240x240. Brain.
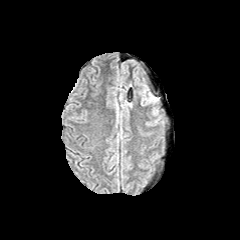
FLAIR magnetic resonance.
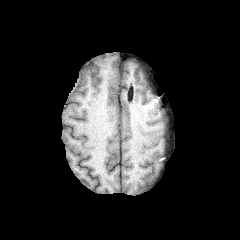
Same slice, T1-weighted MR image.
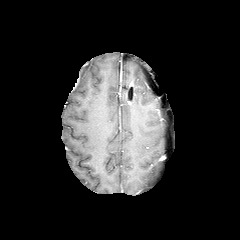
Post-contrast T1-weighted MR image.
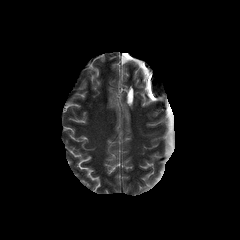
T2-weighted magnetic resonance.
edema:
  - box=[136, 79, 154, 105]